FLAIR MRI.
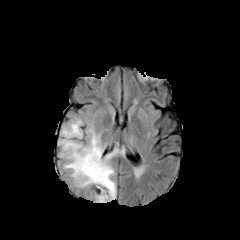
T1-weighted MR.
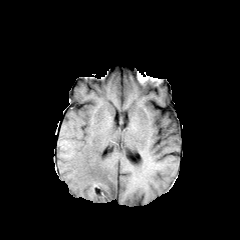
Post-contrast T1-weighted MR image.
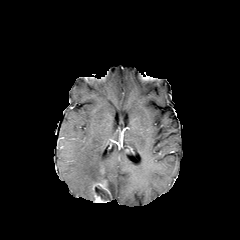
T2-weighted MR.
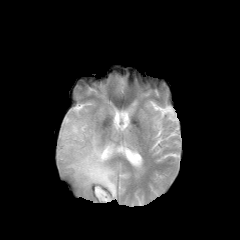
Annotated regions:
- non-enhancing tumor core: 97, 178, 108, 188
- edema: 59, 117, 124, 201